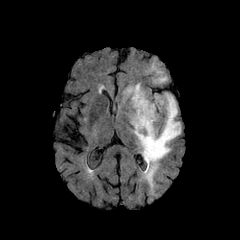
FLAIR MRI.
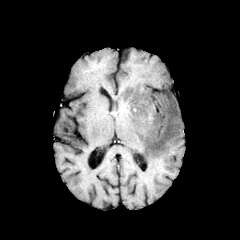
Same slice, T1-weighted MRI.
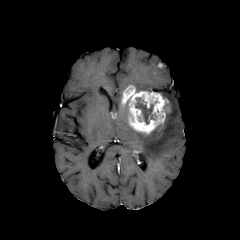
Post-contrast T1-weighted magnetic resonance of the same slice.
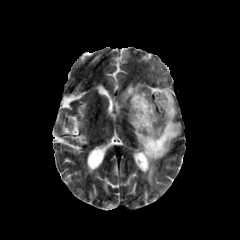
Same slice, T2-weighted MR image.
- non-enhancing tumor core: (136,102,152,123)
- enhancing tumor: (122,85,171,134)
- edema: (133,92,181,185), (157,70,167,82)